FLAIR MR.
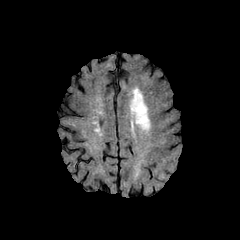
T1-weighted MR image.
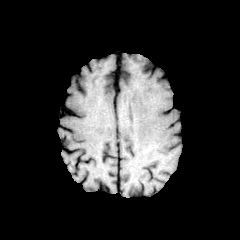
Post-contrast T1-weighted MRI.
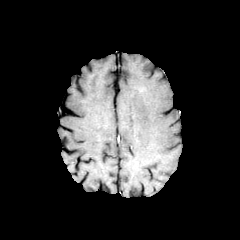
T2-weighted MRI.
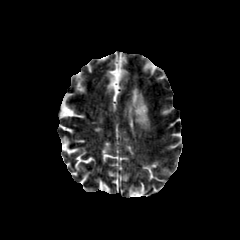
Edema: (129,88,150,130).